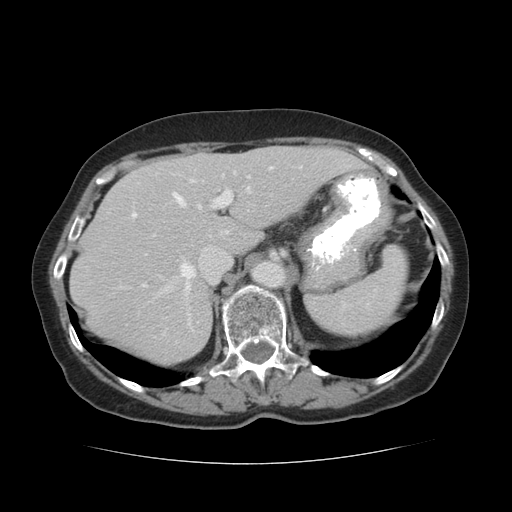
CT slice, Liver
<segmentation>
  <lung>(x1=393, y1=188, x2=406, y2=198), (x1=67, y1=304, x2=182, y2=386), (x1=310, y1=256, x2=440, y2=377)</lung>
  <bone>(x1=384, y1=165, x2=397, y2=177), (x1=180, y1=280, x2=309, y2=404), (x1=67, y1=216, x2=85, y2=245), (x1=416, y1=199, x2=438, y2=232), (x1=97, y1=177, x2=105, y2=184), (x1=433, y1=299, x2=443, y2=329), (x1=69, y1=324, x2=82, y2=351), (x1=53, y1=250, x2=68, y2=283), (x1=436, y1=241, x2=449, y2=270), (x1=374, y1=366, x2=402, y2=384), (x1=118, y1=378, x2=143, y2=393), (x1=308, y1=366, x2=328, y2=375)</bone>
  <liver>(x1=70, y1=147, x2=367, y2=364)</liver>
</segmentation>